Slice index 38. CT. Image width 487 mm.
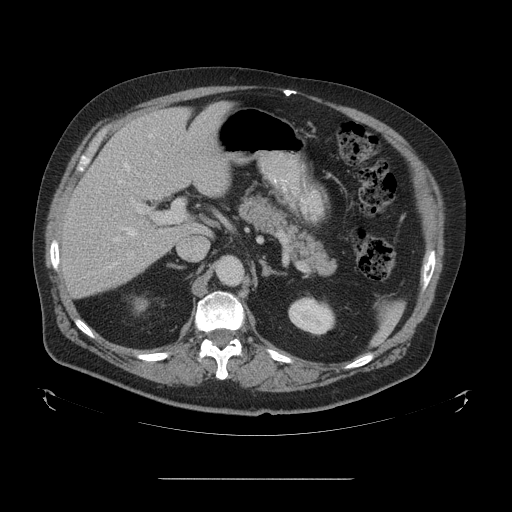
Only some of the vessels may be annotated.
11 hepatic vessel regions are bounded by 117, 177, 125, 183; 119, 227, 136, 238; 154, 160, 155, 162; 143, 242, 145, 246; 127, 252, 133, 259; 151, 201, 183, 221; 112, 236, 122, 241; 179, 245, 200, 259; 122, 159, 130, 172; 130, 197, 148, 213; 109, 261, 118, 267.